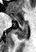 Magnetic resonance; Hippocampus
2 anterior hippocampus regions are bounded by 23,19,27,23; 11,15,16,19. The posterior hippocampus appears at 15,24,27,39.